240x240 px, Head
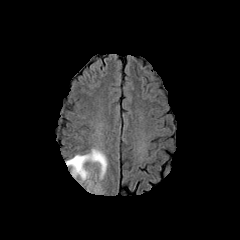
FLAIR MR.
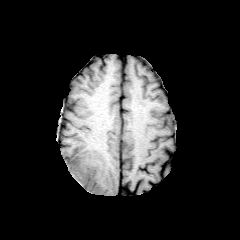
T1-weighted MRI of the same slice.
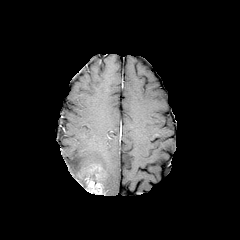
Post-contrast T1-weighted MRI.
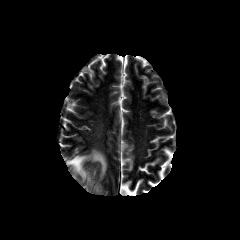
Same slice, T2-weighted MR image.
The enhancing tumor appears at 77, 168, 103, 194. The edema lies within 66, 148, 107, 180.